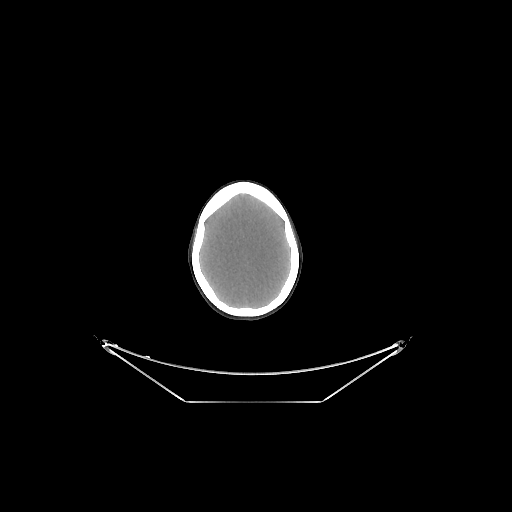

CT slice. Brain.
<segmentation>
  <brain>region(199, 193, 290, 308)</brain>
</segmentation>